CT; Slice index 323; 512x512

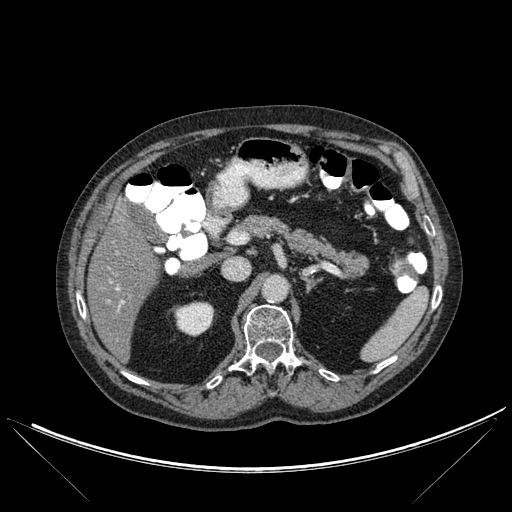
The kidney is bounded by l=176, t=302, r=213, b=335. 8 bone regions are bounded by l=432, t=286, r=441, b=308; l=207, t=376, r=221, b=387; l=319, t=369, r=338, b=380; l=123, t=372, r=147, b=384; l=229, t=305, r=301, b=371; l=374, t=356, r=396, b=372; l=77, t=293, r=85, b=317; l=426, t=225, r=434, b=235. 2 liver regions appear at l=182, t=260, r=209, b=270; l=88, t=205, r=159, b=363.